240x240, Slice 85/155
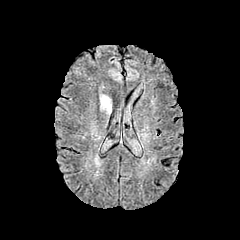
FLAIR MR.
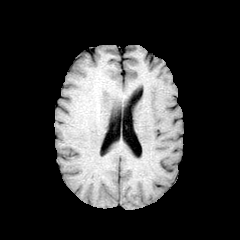
Same slice, T1-weighted MRI.
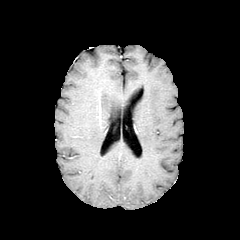
Post-contrast T1-weighted magnetic resonance.
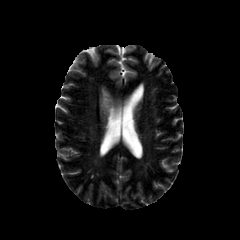
Same slice, T2-weighted MRI.
edema:
  - bbox=[101, 95, 111, 116]